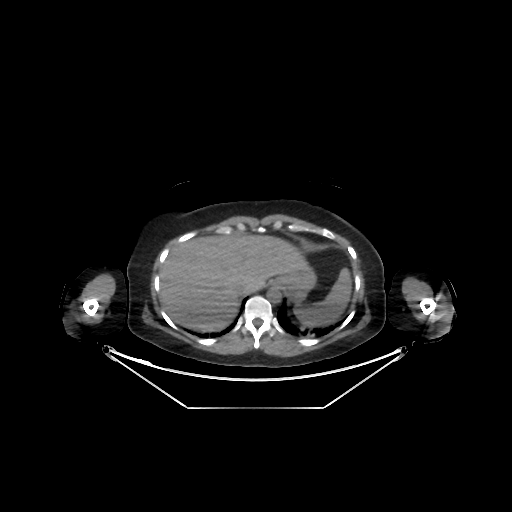

CT image.
The liver lies within rect(158, 232, 304, 331).